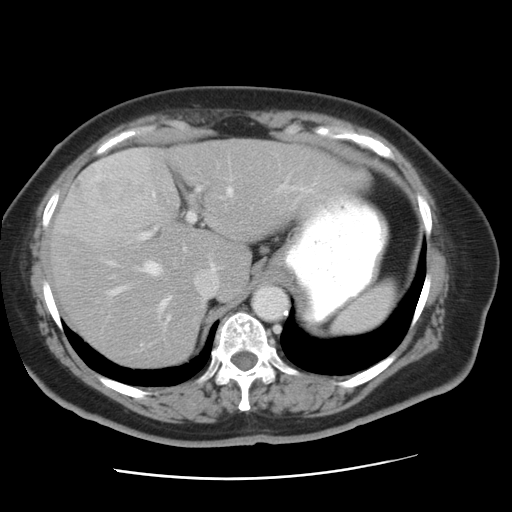

CT scan slice
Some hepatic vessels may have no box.
liver tumor: left=59, top=153, right=156, bottom=243 | hepatic vessel: left=195, top=260, right=218, bottom=296; left=166, top=316, right=168, bottom=321; left=159, top=296, right=170, bottom=310; left=139, top=231, right=149, bottom=238; left=197, top=187, right=199, bottom=189; left=281, top=177, right=312, bottom=190; left=227, top=187, right=231, bottom=195; left=106, top=285, right=125, bottom=294; left=187, top=212, right=194, bottom=220; left=106, top=261, right=112, bottom=263; left=142, top=261, right=161, bottom=274